Abdomen, Computed tomography

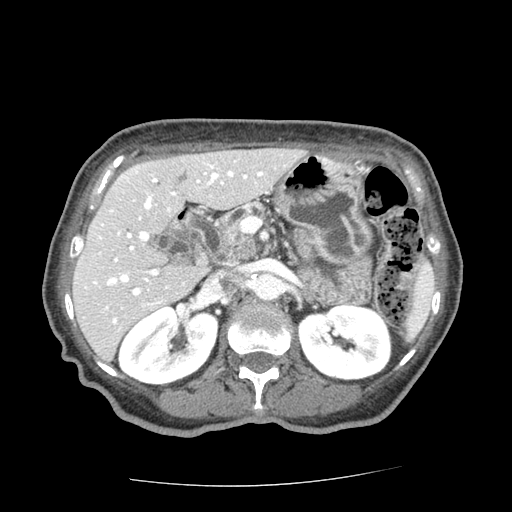

<segmentation>
  <pancreas>[x1=218, y1=203, x2=267, y2=264]</pancreas>
  <pancreatic_tumor>[x1=221, y1=225, x2=255, y2=260]</pancreatic_tumor>
</segmentation>